Slice 42 of 155
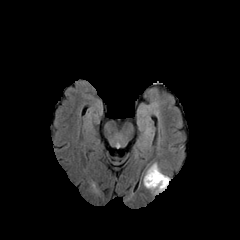
FLAIR MRI.
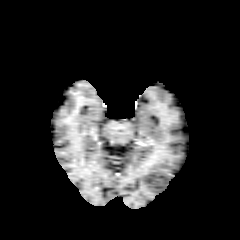
Same slice, T1-weighted magnetic resonance.
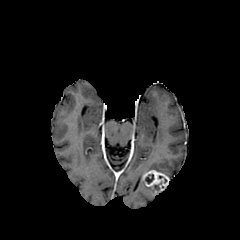
Post-contrast T1-weighted magnetic resonance of the same slice.
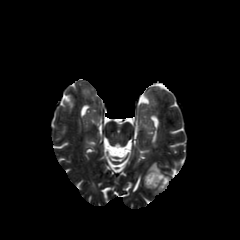
T2-weighted magnetic resonance.
{"edema": ["rect(142, 181, 162, 195)", "rect(148, 162, 161, 172)"], "non-enhancing_tumor_core": ["rect(145, 174, 153, 183)"], "enhancing_tumor": ["rect(142, 170, 169, 191)"]}